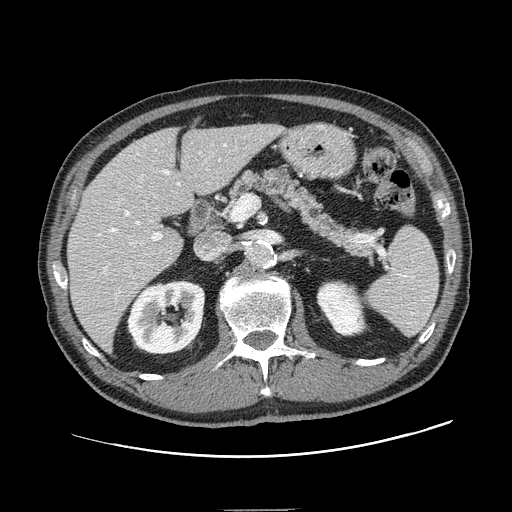

CT
Pancreas — 224, 165, 376, 258.